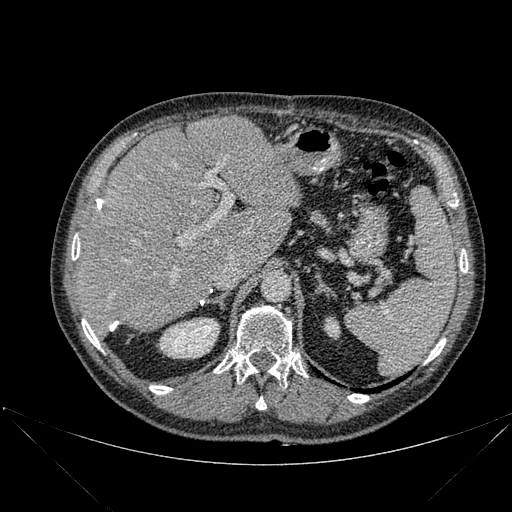

CT image | Image size 512x512

<segmentation>
  <lung>box(360, 376, 404, 392)</lung>
  <bone>box(82, 319, 100, 348); box(256, 397, 266, 409); box(348, 394, 368, 403); box(214, 307, 306, 384); box(426, 338, 445, 362); box(149, 385, 171, 394); box(72, 237, 79, 259); box(460, 257, 467, 272)</bone>
  <kidney>box(160, 318, 218, 357); box(325, 318, 339, 336)</kidney>
  <liver>box(76, 116, 299, 338)</liver>
</segmentation>